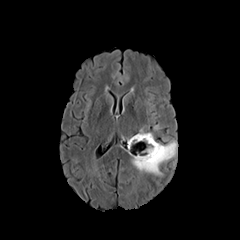
FLAIR MRI.
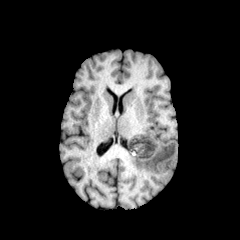
T1-weighted MR image of the same slice.
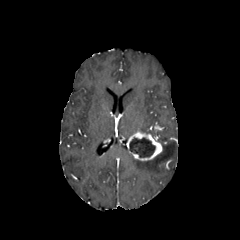
Post-contrast T1-weighted magnetic resonance.
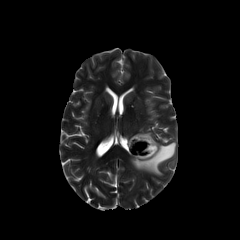
T2-weighted MRI.
Brain
Segmented structures:
* enhancing tumor: <bbox>128, 130, 162, 160</bbox>
* non-enhancing tumor core: <bbox>129, 137, 155, 157</bbox>
* edema: <bbox>132, 142, 176, 174</bbox>